Head; 240x240
FLAIR MRI.
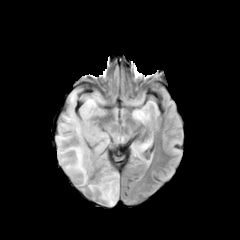
T1-weighted MR.
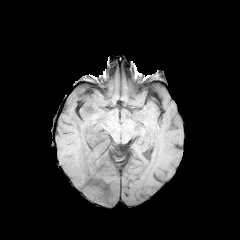
Post-contrast T1-weighted MR image.
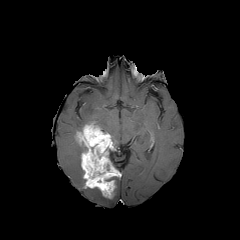
T2-weighted magnetic resonance.
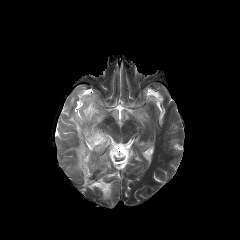
Edema at (left=131, top=109, right=145, bottom=121), (left=56, top=90, right=103, bottom=175), (left=85, top=178, right=119, bottom=204).
Non-enhancing tumor core at (left=92, top=151, right=101, bottom=162), (left=90, top=170, right=102, bottom=179), (left=75, top=132, right=87, bottom=167), (left=77, top=121, right=94, bottom=130).
Enhancing tumor at (left=77, top=125, right=119, bottom=197).